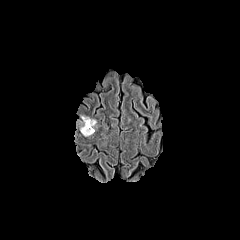
FLAIR MR.
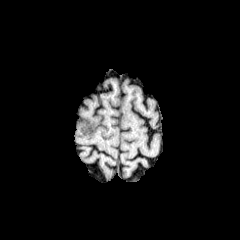
T1-weighted MR.
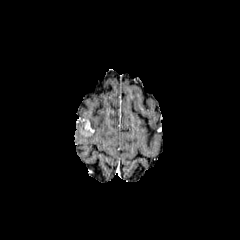
Post-contrast T1-weighted magnetic resonance.
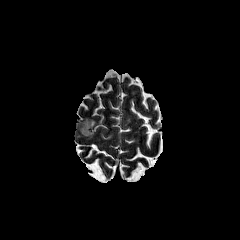
T2-weighted magnetic resonance of the same slice.
edema:
  - x1=76, y1=119, x2=89, y2=136
  - x1=80, y1=114, x2=98, y2=131
non-enhancing_tumor_core:
  - x1=82, y1=121, x2=93, y2=135
enhancing_tumor:
  - x1=83, y1=119, x2=94, y2=132